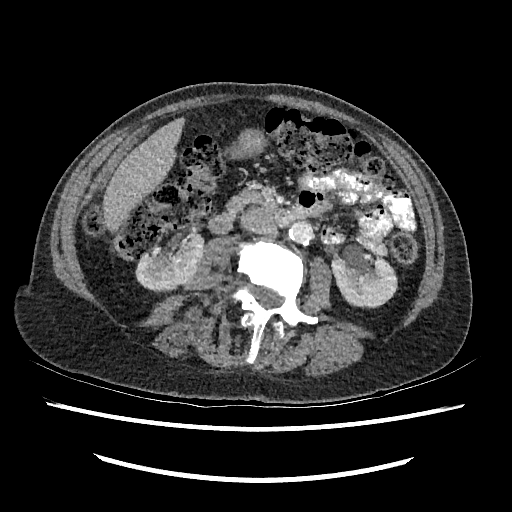 CT scan slice
Segmented structures:
• kidney: l=136, t=244, r=202, b=289; l=332, t=258, r=396, b=306
• liver: l=104, t=118, r=183, b=229